240x240. Head.
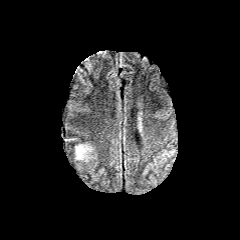
FLAIR MR image.
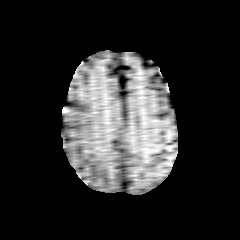
T1-weighted MR image of the same slice.
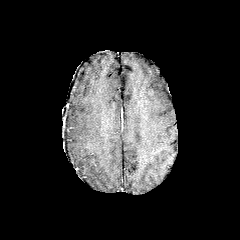
Post-contrast T1-weighted MR image of the same slice.
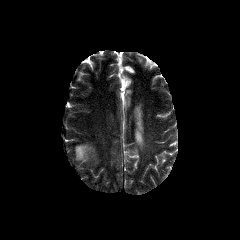
T2-weighted MR.
The edema is located at box(76, 143, 93, 159).